CT scan slice; Image width 402 mm
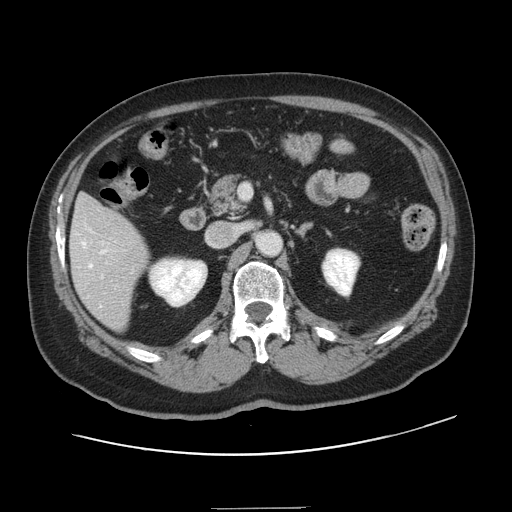 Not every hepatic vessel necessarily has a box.
Hepatic vessel at (80,242,85,247), (89,264,92,267), (101,250,105,253).